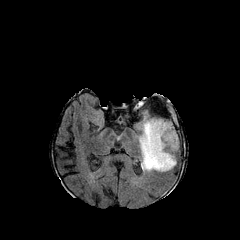
FLAIR MRI.
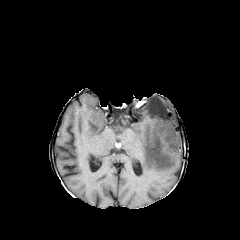
T1-weighted magnetic resonance.
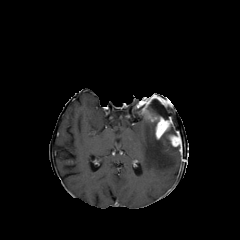
Post-contrast T1-weighted MR.
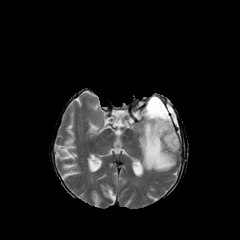
Same slice, T2-weighted MR.
Edema: bbox(137, 120, 178, 172).
Enhancing tumor: bbox(142, 108, 173, 139); bbox(168, 132, 179, 146).
Non-enhancing tumor core: bbox(141, 113, 156, 135); bbox(142, 94, 181, 149).